Slice index 505 | Computed tomography | 512x512 px 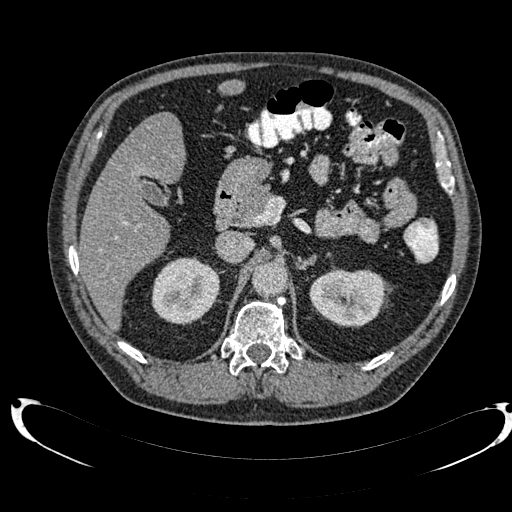 Liver: bounding box bbox=[80, 116, 185, 329]; bbox=[219, 81, 244, 95].
Kidney: bounding box bbox=[152, 258, 219, 324]; bbox=[310, 269, 385, 326].
Hepatic lesion: bounding box bbox=[151, 114, 179, 137].